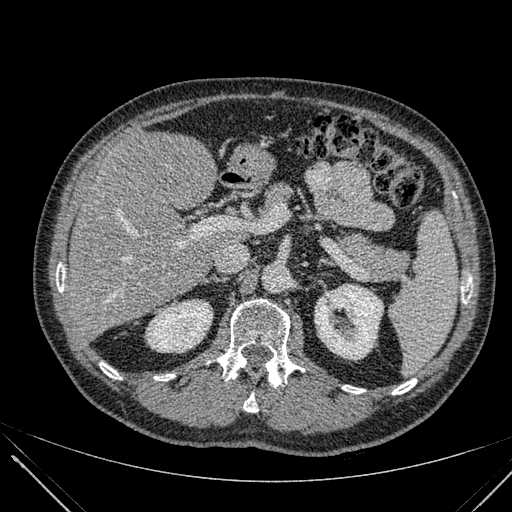 Abdomen; CT slice; Image size 512x512
* liver: (67, 131, 241, 335), (247, 153, 276, 179)
* kidney: (315, 284, 383, 359), (147, 300, 212, 352)